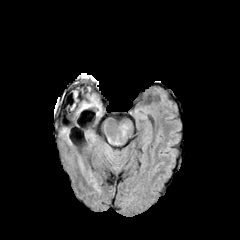
FLAIR MR image.
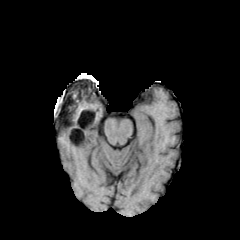
T1-weighted MRI.
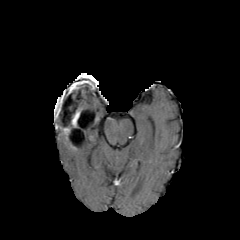
Post-contrast T1-weighted MR of the same slice.
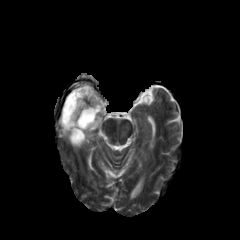
T2-weighted MR image.
Head
2 edema regions are bounded by region(61, 130, 71, 143); region(76, 93, 101, 115).